MR image; Heart; Image size 320x320 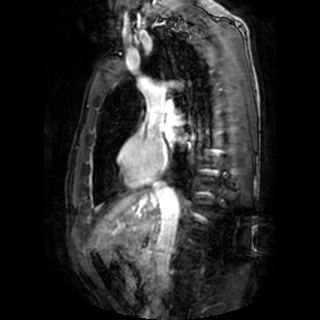

Left atrium — bbox(164, 128, 174, 140).